Liver; CT image; Image width 477 mm; 512x512 px 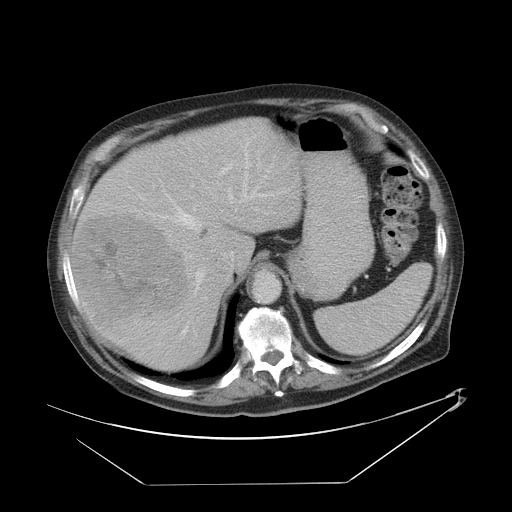

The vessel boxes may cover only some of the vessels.
Annotated regions:
• hepatic vessel (largest 15 of 18): (left=193, top=268, right=202, bottom=295), (left=182, top=326, right=187, bottom=333), (left=187, top=321, right=189, bottom=323), (left=210, top=192, right=215, bottom=198), (left=190, top=183, right=194, bottom=186), (left=216, top=181, right=219, bottom=185), (left=265, top=167, right=270, bottom=178), (left=160, top=216, right=168, bottom=218), (left=242, top=186, right=265, bottom=198), (left=244, top=172, right=247, bottom=182), (left=140, top=196, right=144, bottom=199), (left=166, top=194, right=173, bottom=202), (left=228, top=188, right=232, bottom=203), (left=217, top=160, right=234, bottom=176), (left=173, top=202, right=211, bottom=232)
• liver tumor: (left=73, top=216, right=193, bottom=329)